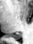 Medial temporal lobe, Image size 33x44, Magnetic resonance
The posterior hippocampus is at (left=9, top=33, right=20, bottom=39).